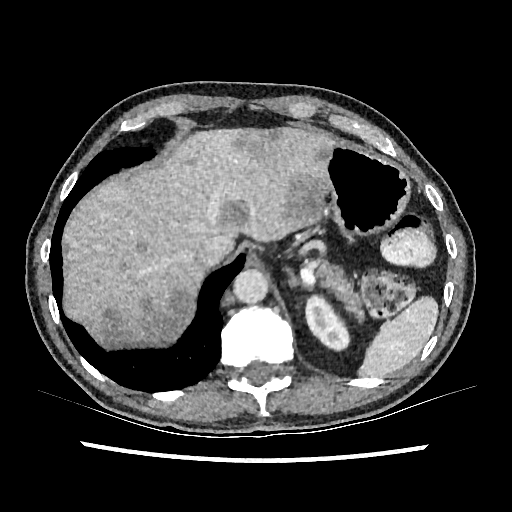 Computed tomography; Image size 512x512
Annotated regions:
* focal liver lesion: [x1=64, y1=243, x2=70, y2=257], [x1=93, y1=287, x2=192, y2=345], [x1=120, y1=262, x2=128, y2=269], [x1=136, y1=242, x2=147, y2=252], [x1=315, y1=149, x2=330, y2=161], [x1=180, y1=158, x2=196, y2=166], [x1=233, y1=129, x2=279, y2=158], [x1=284, y1=172, x2=327, y2=224], [x1=218, y1=198, x2=249, y2=227]
* kidney: [x1=306, y1=296, x2=348, y2=349]
* liver: [x1=64, y1=129, x2=332, y2=331]